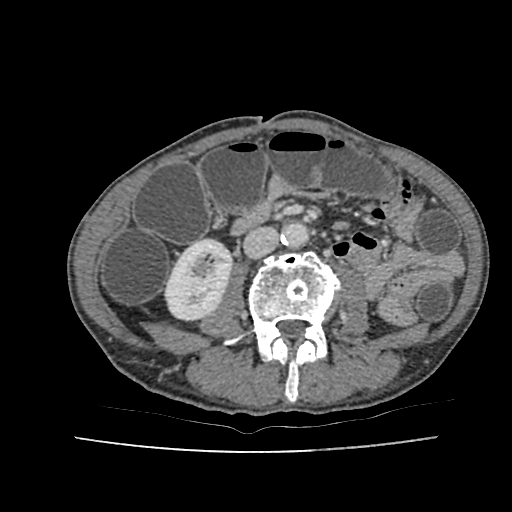
Abdomen, CT slice

kidney: x1=166, y1=240, x2=231, y2=319